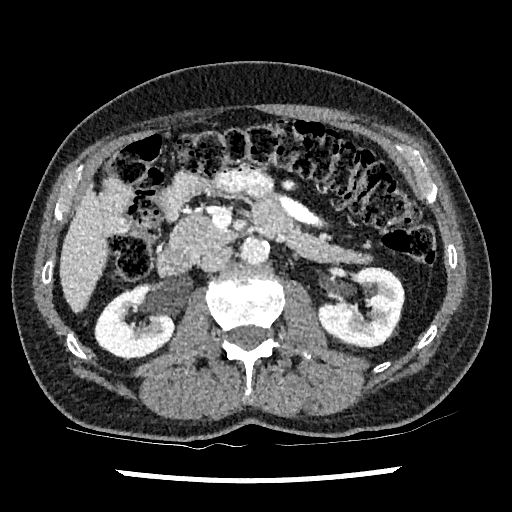 CT scan slice

* kidney: <box>96,287,173,357</box>, <box>319,268,403,346</box>
* liver: <box>61,187,107,312</box>